CT image. 512x512. Image width 440 mm.
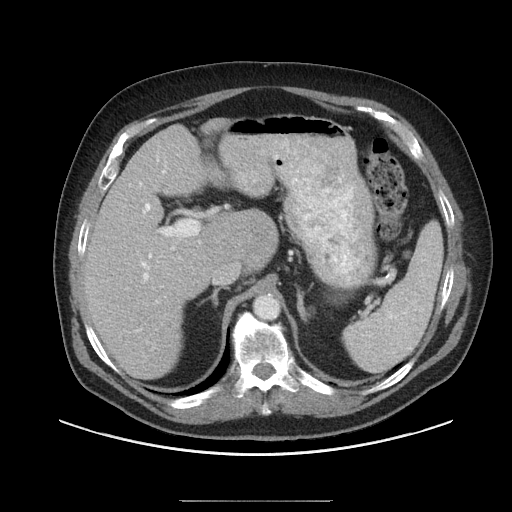

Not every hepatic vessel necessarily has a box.
10 hepatic vessel regions are bounded by (x1=163, y1=171, x2=164, y2=173), (x1=137, y1=329, x2=141, y2=330), (x1=142, y1=262, x2=149, y2=268), (x1=171, y1=246, x2=174, y2=249), (x1=156, y1=157, x2=158, y2=160), (x1=140, y1=183, x2=141, y2=185), (x1=162, y1=220, x2=197, y2=235), (x1=149, y1=254, x2=151, y2=257), (x1=145, y1=204, x2=149, y2=210), (x1=143, y1=273, x2=148, y2=279).